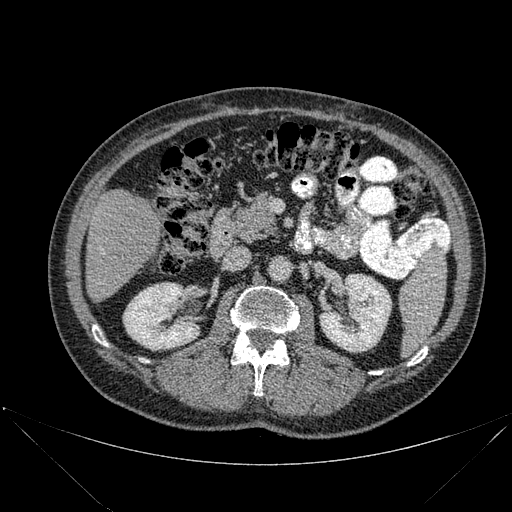

CT | Liver | 512x512

<segmentation>
  <bone><box>408,346,427,365</box>, <box>92,325,107,345</box>, <box>231,286,299,395</box></bone>
  <liver><box>86,189,159,300</box></liver>
  <kidney><box>320,274,391,351</box>, <box>123,283,199,349</box></kidney>
</segmentation>